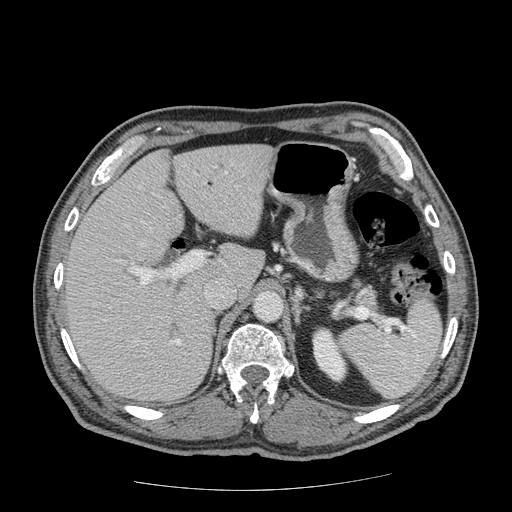 CT slice. Image size 512x512. The pancreas is located at left=333, top=277, right=382, bottom=312.